Slice index 92 | 240x240
FLAIR MR.
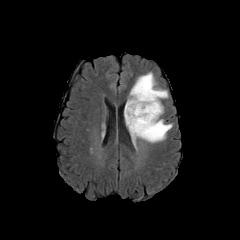
T1-weighted MR.
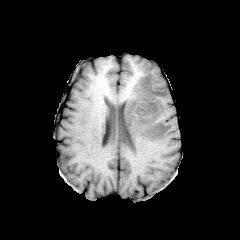
Post-contrast T1-weighted MR image.
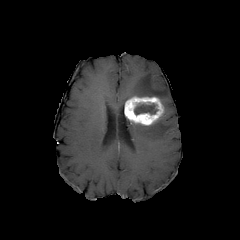
T2-weighted MRI.
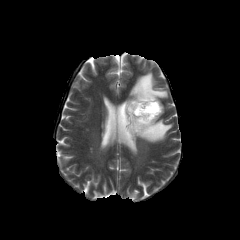
<segmentation>
  <non-enhancing_tumor_core>region(134, 104, 156, 114)</non-enhancing_tumor_core>
  <enhancing_tumor>region(124, 95, 164, 125)</enhancing_tumor>
  <edema>region(125, 119, 172, 148); region(128, 72, 168, 99)</edema>
</segmentation>